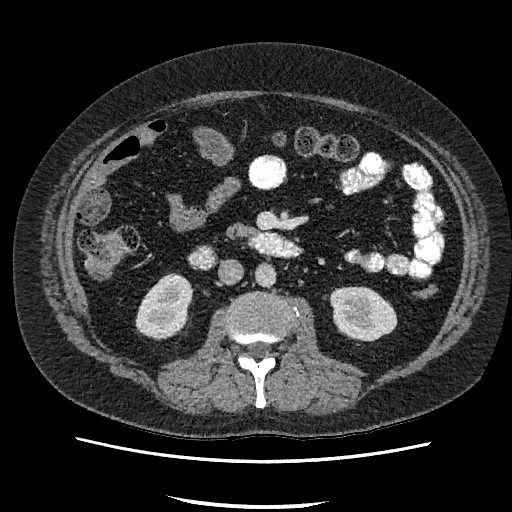 Abdomen. CT scan slice.
2 kidney regions are bounded by l=331, t=288, r=395, b=340; l=137, t=276, r=191, b=337.